CT image; Abdomen
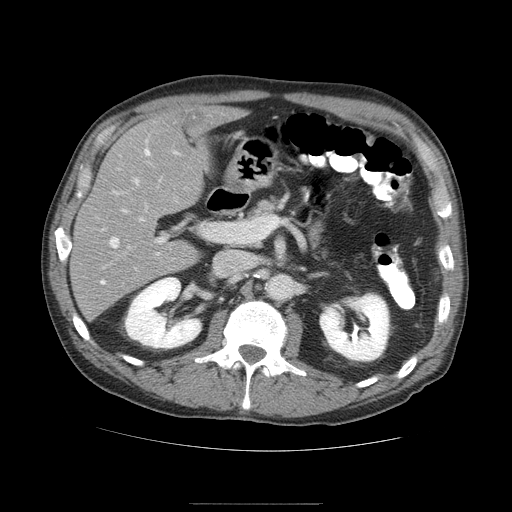 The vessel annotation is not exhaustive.
Hepatic vessel: bounding box left=128, top=246, right=129, bottom=247; left=172, top=150, right=180, bottom=154; left=144, top=203, right=146, bottom=210; left=113, top=191, right=119, bottom=193; left=101, top=280, right=104, bottom=283; left=123, top=209, right=127, bottom=212; left=110, top=237, right=118, bottom=247; left=144, top=141, right=149, bottom=155; left=139, top=218, right=144, bottom=220; left=201, top=223, right=248, bottom=242; left=156, top=253, right=158, bottom=254; left=133, top=178, right=139, bottom=184; left=101, top=229, right=104, bottom=230; left=155, top=237, right=165, bottom=243; left=160, top=178, right=161, bottom=180.